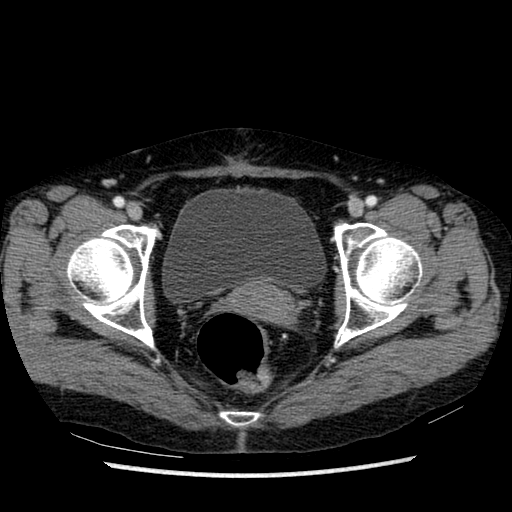 Lower abdomen; 512x512 px; CT image
Annotated regions:
* urinary bladder: bbox(162, 186, 326, 303)